FLAIR magnetic resonance.
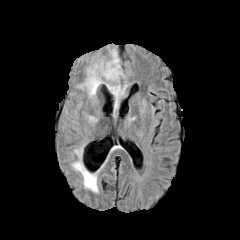
T1-weighted MR image.
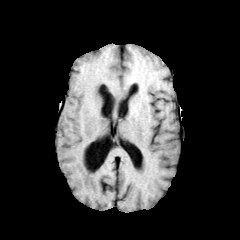
Post-contrast T1-weighted MRI.
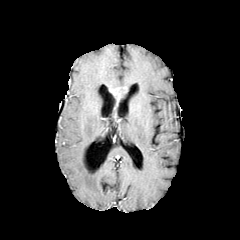
T2-weighted MR image.
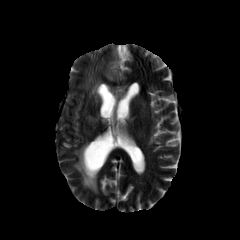
Head
Edema: bounding box x1=118, y1=85, x2=127, y2=103; x1=85, y1=70, x2=121, y2=98; x1=104, y1=50, x2=120, y2=82; x1=72, y1=144, x2=98, y2=193.
Non-enhancing tumor core: bounding box x1=108, y1=86, x2=121, y2=93.